CT scan slice. 512x512. Slice 183/407. Image width 358 mm.

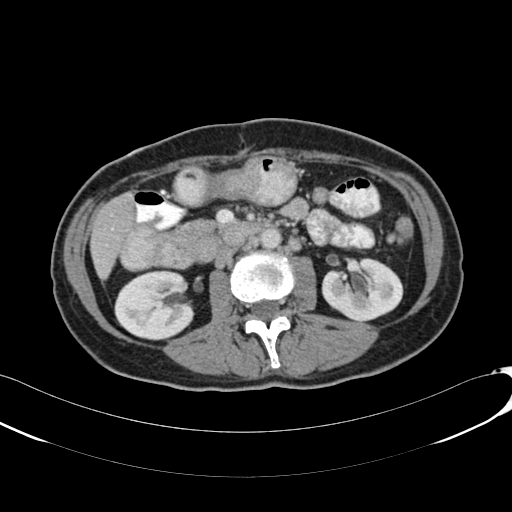
{"liver": ["90:191:133:278"], "kidney": ["115:272:192:338", "323:259:401:320"]}